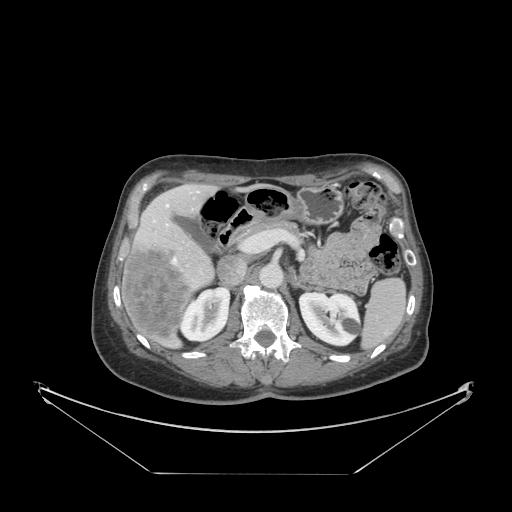
CT image; Image size 512x512

Annotated regions:
• spleen: (363, 279, 406, 347)